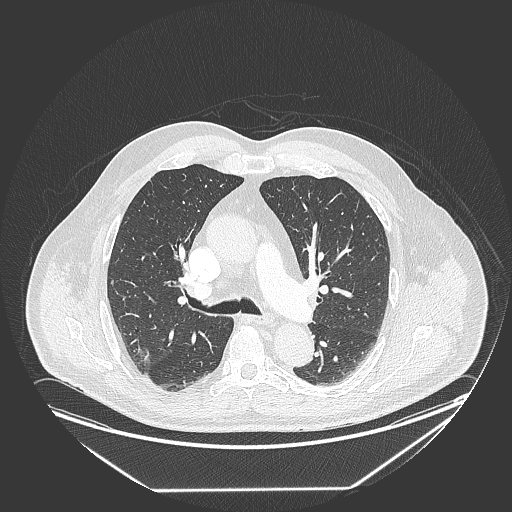
Lung, CT scan slice
Lung tumor: [133, 347, 149, 366].